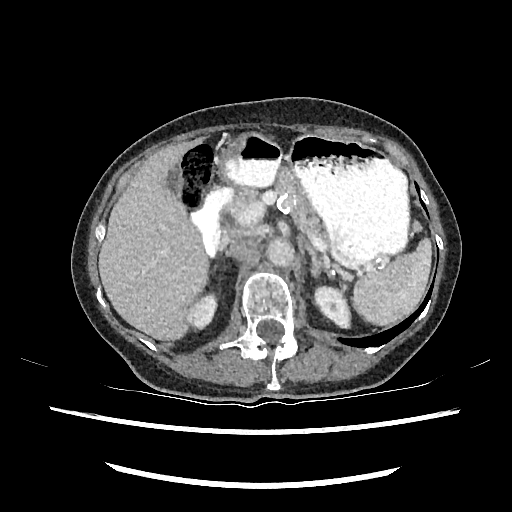

CT
Kidney: [x1=190, y1=297, x2=214, y2=325], [x1=316, y1=288, x2=347, y2=325].
Liver: [x1=99, y1=137, x2=208, y2=340].